Image size 37x52, Image width 37 mm, Medial temporal lobe, MR image

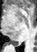

posterior hippocampus: l=10, t=41, r=18, b=45